Image size 240x240. Brain. Slice 45 of 155.
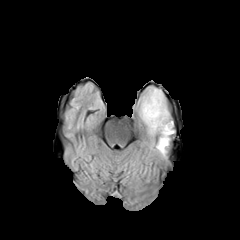
FLAIR magnetic resonance.
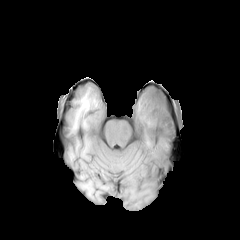
T1-weighted magnetic resonance.
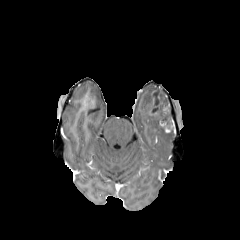
Post-contrast T1-weighted MR image.
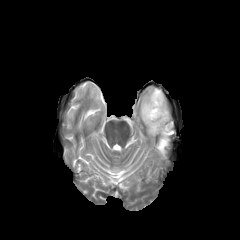
T2-weighted MR.
edema: <box>136,86,174,160</box> | non-enhancing tumor core: <box>146,87,173,132</box>